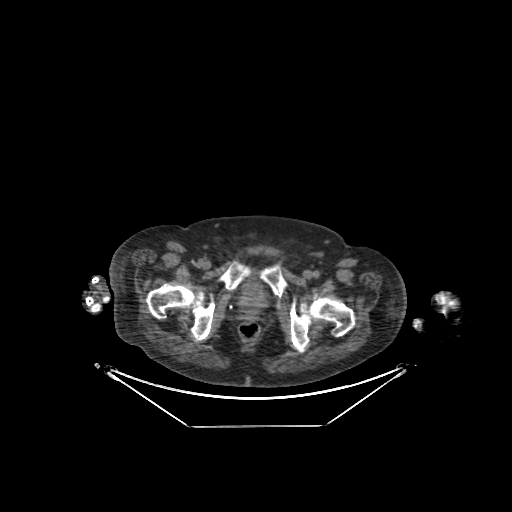

Image size 512x512 | Pelvis | CT slice

Urinary bladder — {"x1": 235, "y1": 267, "x2": 270, "y2": 317}.